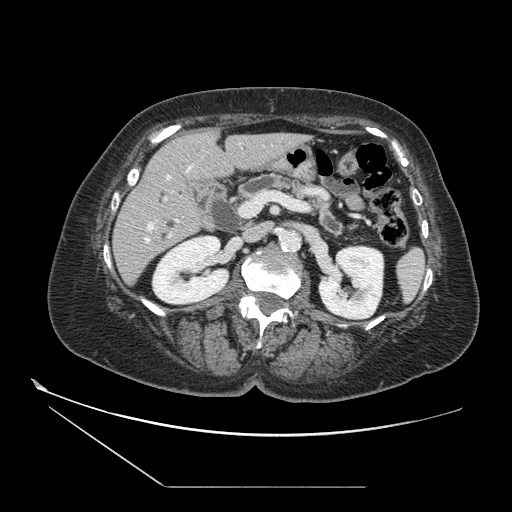
CT scan slice
2 pancreas regions are bounded by <bbox>313, 198, 344, 234</bbox>, <bbox>239, 175, 305, 198</bbox>.